240x240
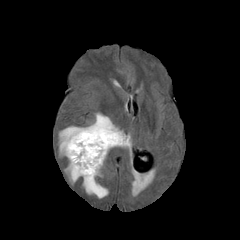
FLAIR MRI.
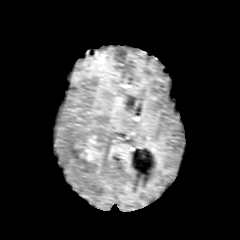
T1-weighted MR of the same slice.
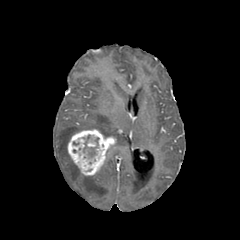
Post-contrast T1-weighted MRI.
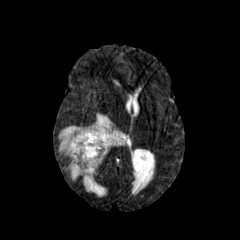
Same slice, T2-weighted MR.
3 edema regions are located at l=85, t=113, r=131, b=147; l=59, t=126, r=82, b=181; l=83, t=176, r=108, b=197. The non-enhancing tumor core is located at l=84, t=148, r=94, b=156. The enhancing tumor appears at l=67, t=127, r=116, b=176.